Computed tomography | Field of view 408x408 mm

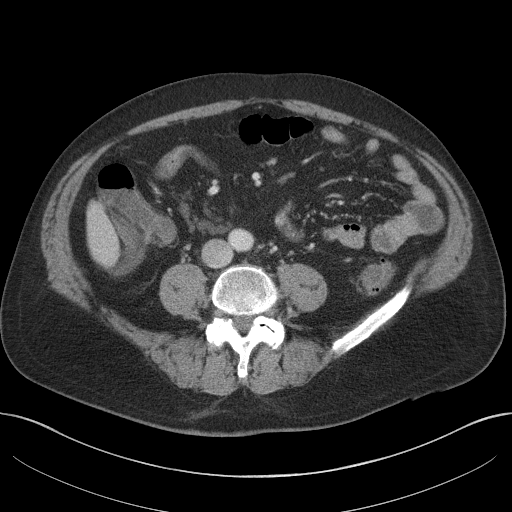
Liver = rect(87, 204, 119, 266).